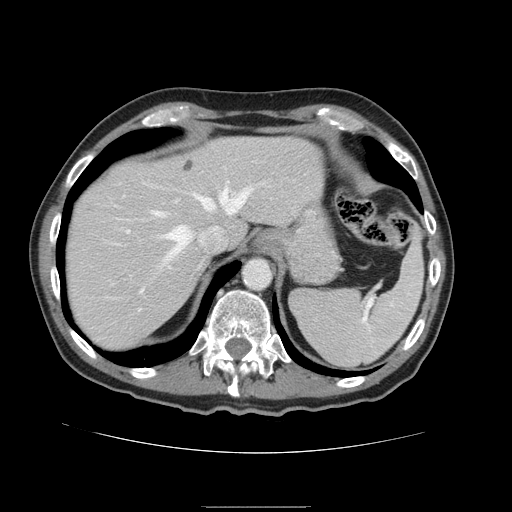

Liver | CT image

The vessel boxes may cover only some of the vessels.
<segmentation>
  <hepatic_vessel>(x1=153, y1=211, x2=165, y2=215), (x1=127, y1=230, x2=129, y2=232), (x1=194, y1=194, x2=217, y2=218), (x1=139, y1=289, x2=142, y2=292), (x1=220, y1=188, x2=249, y2=214), (x1=165, y1=225, x2=227, y2=260)</hepatic_vessel>
</segmentation>